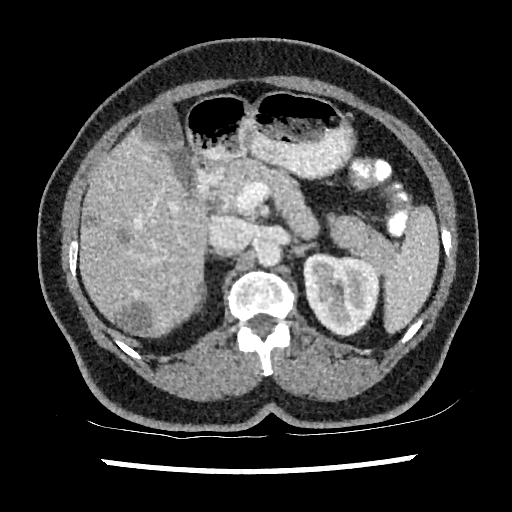

CT image.
The kidney appears at (304,255,377,334). 3 focal liver lesion regions are bounded by (120,233,129,244), (115,302,151,334), (84,215,95,225). The liver is at (80,128,208,336).